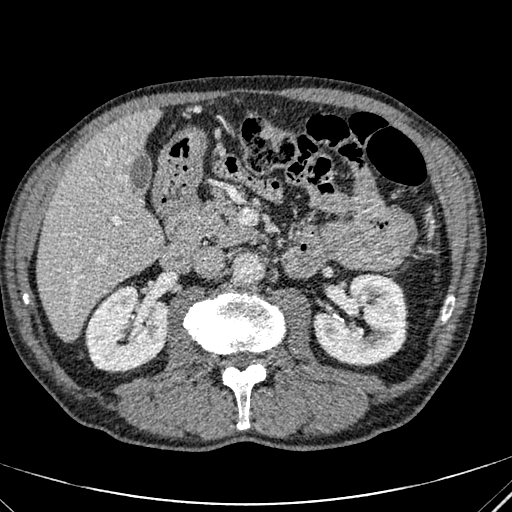
Abdomen. CT slice.
{"liver": ["l=37, t=109, r=162, b=341"], "kidney": ["l=87, t=288, r=166, b=370", "l=315, t=275, r=405, b=363"]}